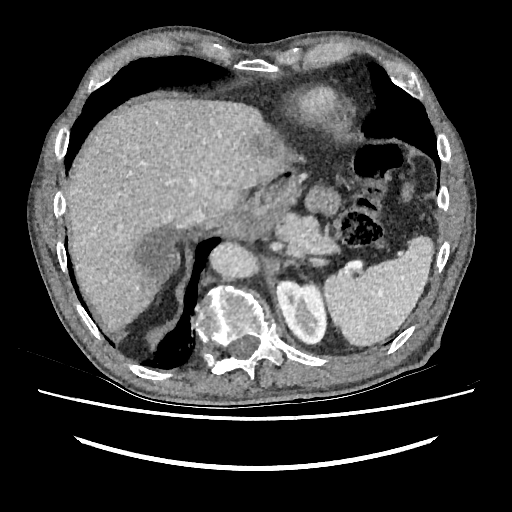

512x512 px, CT image
<segmentation>
  <liver>box(68, 99, 294, 331)</liver>
  <focal_liver_lesion>box(125, 222, 176, 289); box(249, 127, 280, 157)</focal_liver_lesion>
  <kidney>box(277, 282, 325, 343)</kidney>
</segmentation>